Image size 240x240
FLAIR magnetic resonance.
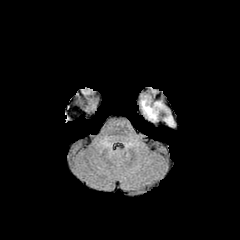
T1-weighted magnetic resonance.
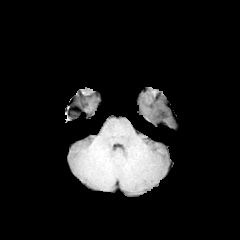
Post-contrast T1-weighted MRI.
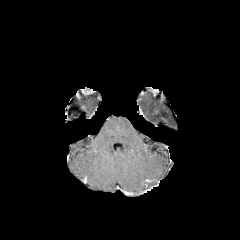
T2-weighted MR.
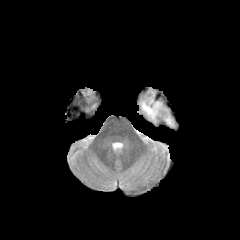
The edema is located at <bbox>140, 96, 174, 126</bbox>.